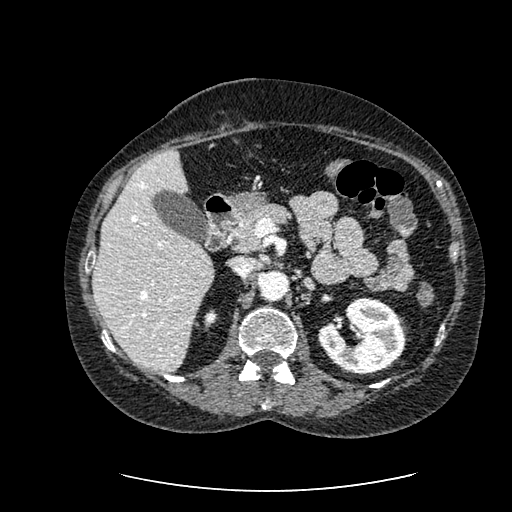
CT scan slice. 512x512 px.
Annotated regions:
- kidney: 205, 311, 215, 324; 319, 299, 404, 373
- liver: 93, 151, 213, 371